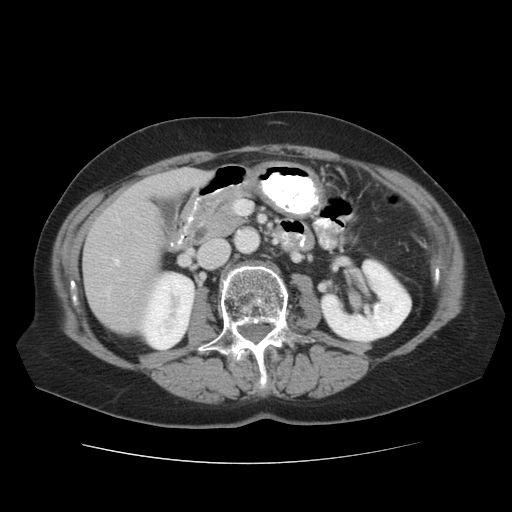 Abdomen, CT slice

2 bone regions are bounded by bbox=[217, 260, 291, 393]; bbox=[199, 344, 210, 351]. The liver lies within bbox=[83, 168, 214, 333]. 2 kidney regions are located at bbox=[322, 258, 410, 341]; bbox=[139, 275, 193, 348].